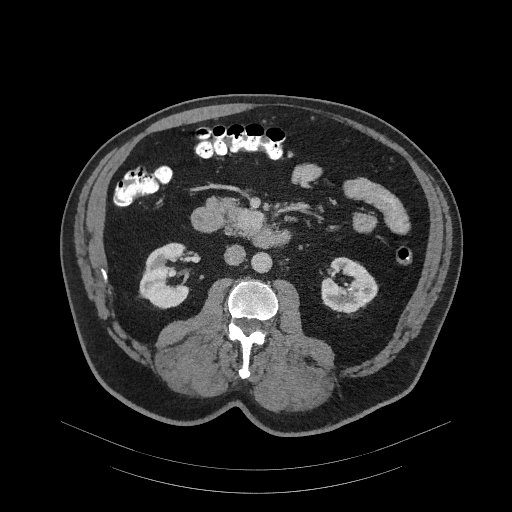

CT slice. Abdomen. Pancreatic tumor: bounding box 238:209:263:229.
Pancreas: bounding box 207:196:259:237.